FLAIR magnetic resonance.
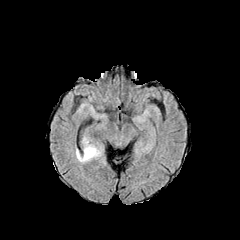
T1-weighted MR.
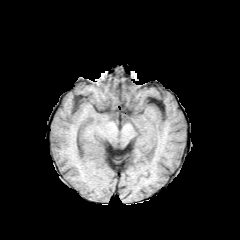
Post-contrast T1-weighted MRI.
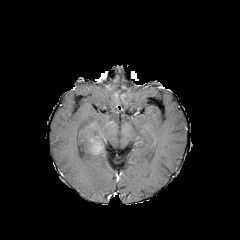
T2-weighted MR.
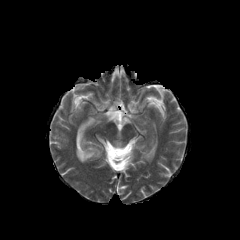
Brain
Findings:
- enhancing tumor: x1=90, y1=143, x2=102, y2=154
- edema: x1=76, y1=137, x2=102, y2=162